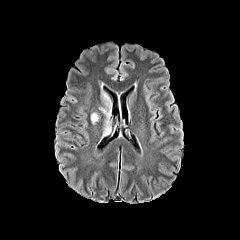
FLAIR magnetic resonance.
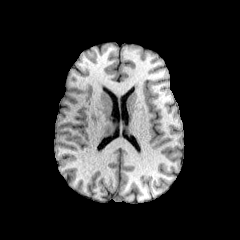
T1-weighted magnetic resonance of the same slice.
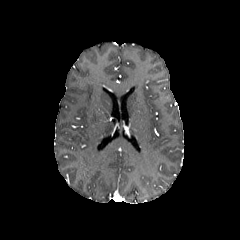
Post-contrast T1-weighted MR image.
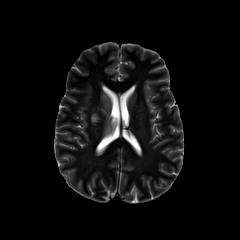
T2-weighted MR image of the same slice.
240x240 | Brain
2 edema regions are bounded by (99, 83, 112, 136), (90, 112, 100, 124).